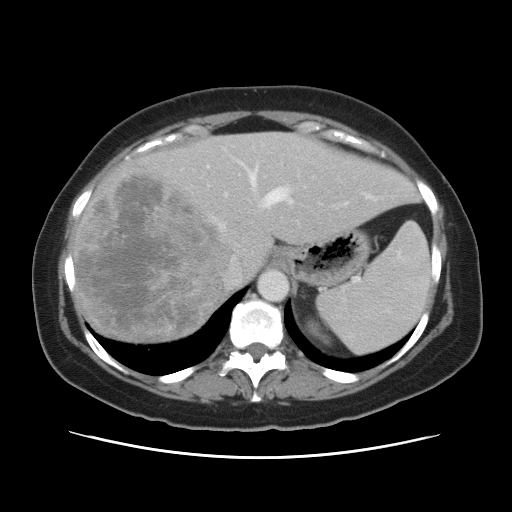
CT scan slice, Abdomen
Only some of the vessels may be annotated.
The liver tumor is bounded by (76, 175, 232, 339). 8 hepatic vessel regions are bounded by (221, 222, 224, 228), (225, 193, 227, 195), (365, 193, 375, 199), (265, 187, 292, 206), (225, 237, 246, 288), (241, 163, 257, 185), (343, 202, 347, 205), (207, 165, 208, 167).